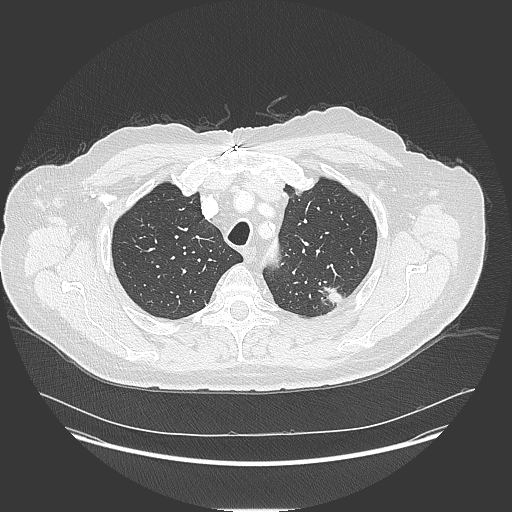 CT scan slice. Lung tumor at x1=322, y1=285, x2=344, y2=305.